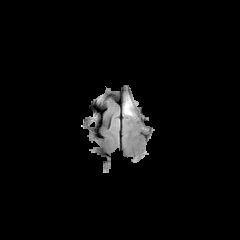
FLAIR MRI.
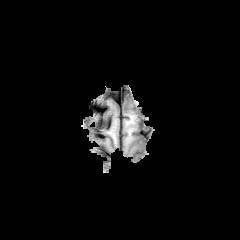
T1-weighted MR image of the same slice.
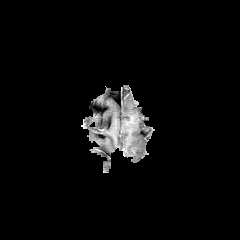
Same slice, post-contrast T1-weighted magnetic resonance.
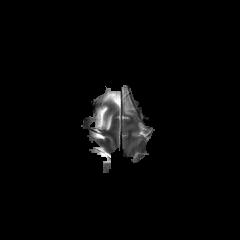
T2-weighted MR of the same slice.
edema:
  - (left=123, top=96, right=133, bottom=115)